512x512. CT image.

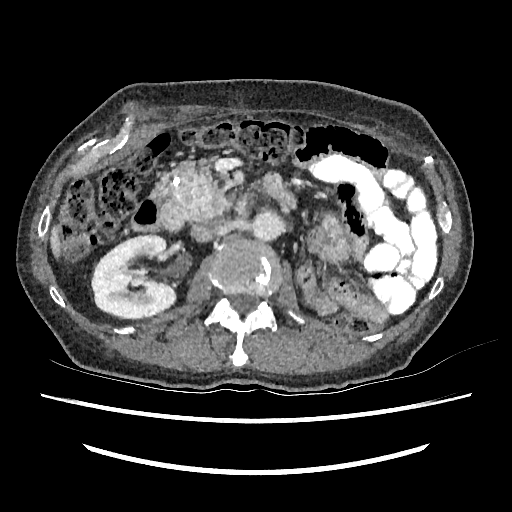
Liver at box(51, 226, 59, 253).
Kidney at box(92, 236, 175, 318).